Head | Field of view 240x240 mm | Slice index 111
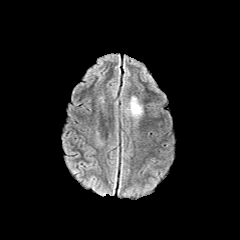
FLAIR MR image.
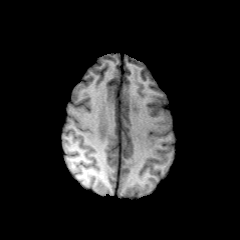
T1-weighted MR.
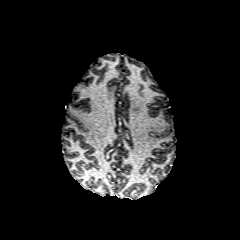
Post-contrast T1-weighted MR of the same slice.
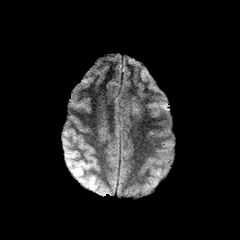
T2-weighted magnetic resonance.
{
  "edema": [
    "125,97,141,115"
  ]
}